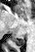
MRI | Medial temporal lobe

Segmented structures:
• posterior hippocampus: 9,37,24,46